Slice 63/113; CT slice; Liver
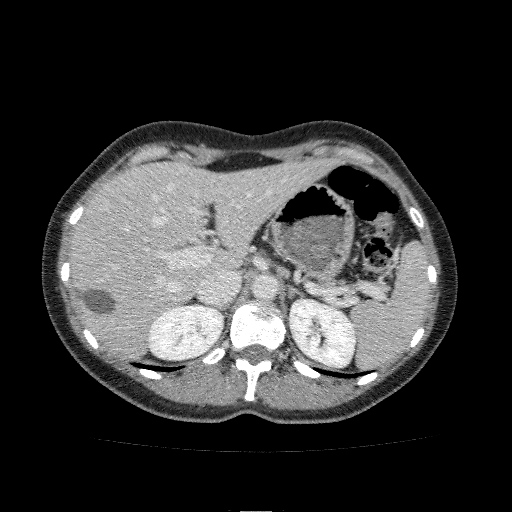
<segmentation>
  <kidney>289 299 355 367, 149 305 222 359</kidney>
  <liver>69 157 337 357</liver>
</segmentation>